Image size 512x512. CT.
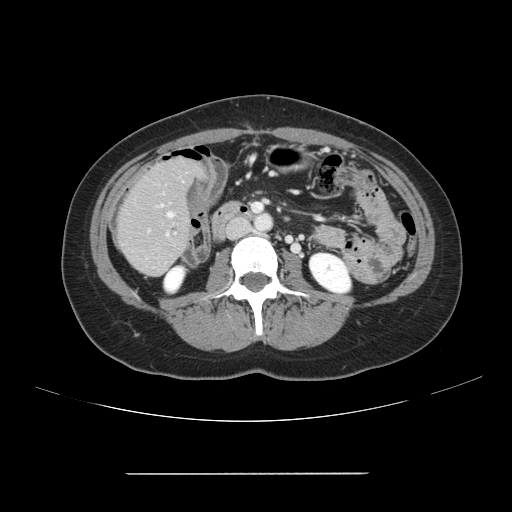 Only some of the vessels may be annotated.
hepatic_vessel:
  - (left=168, top=212, right=172, bottom=216)
  - (left=161, top=204, right=162, bottom=206)